Abdomen. CT image. 512x512.
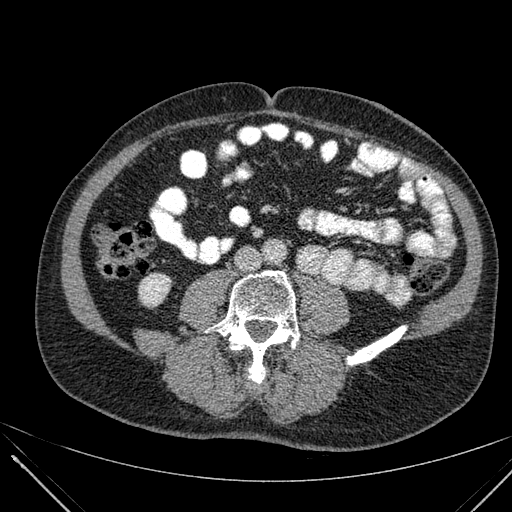

The kidney appears at [139,274,170,305].